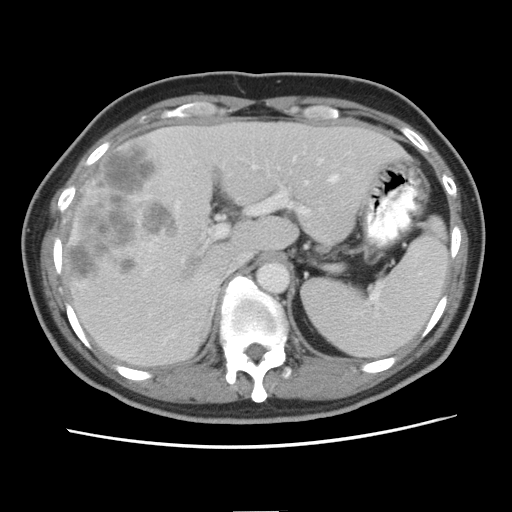 CT scan slice
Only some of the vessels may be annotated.
Annotated regions:
• liver tumor: rect(64, 141, 178, 282)
• hepatic vessel: rect(216, 227, 226, 236); rect(292, 157, 295, 160); rect(248, 190, 291, 214); rect(175, 202, 179, 210); rect(318, 159, 322, 163); rect(329, 175, 337, 182)